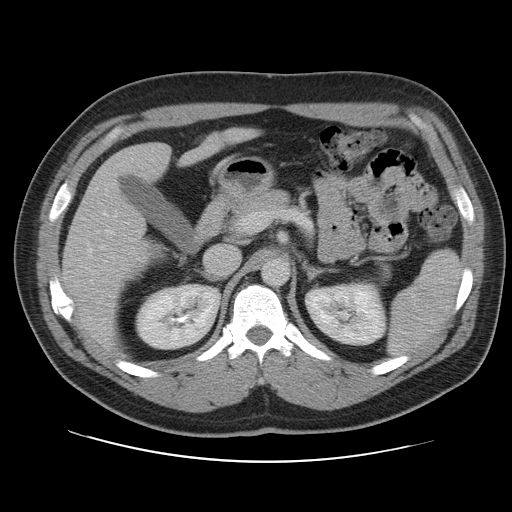 CT slice

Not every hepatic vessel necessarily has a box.
Hepatic vessel — region(90, 280, 92, 282); region(114, 214, 117, 216); region(103, 212, 106, 215); region(80, 314, 81, 315); region(106, 230, 113, 233); region(87, 242, 92, 251).